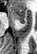
Medial temporal lobe, MRI

* posterior hippocampus: region(19, 20, 24, 23)
* anterior hippocampus: region(11, 5, 25, 19)